Head
FLAIR MR image.
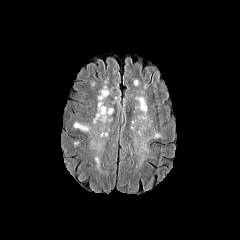
T1-weighted MR image.
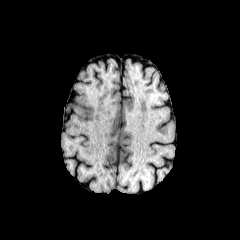
Post-contrast T1-weighted MRI.
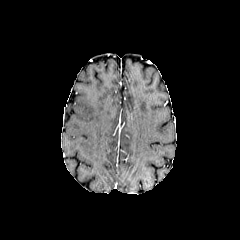
T2-weighted MRI.
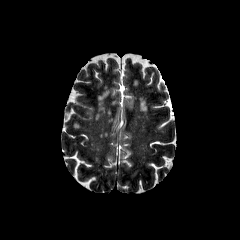
edema: (left=99, top=91, right=108, bottom=99), (left=100, top=107, right=106, bottom=121)